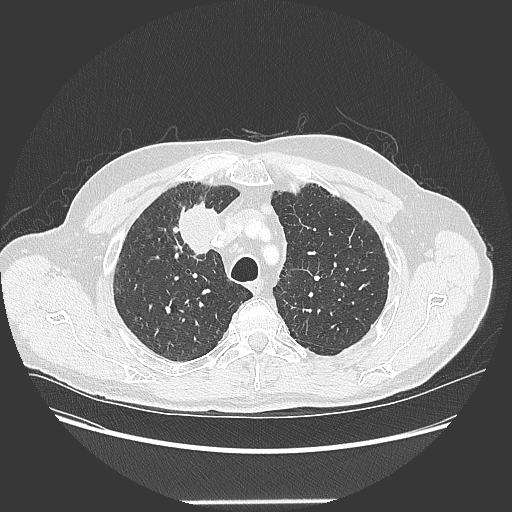
CT.
The lung tumor appears at <box>173,196,221,253</box>.